Slice index 254, CT scan slice, Image size 512x512 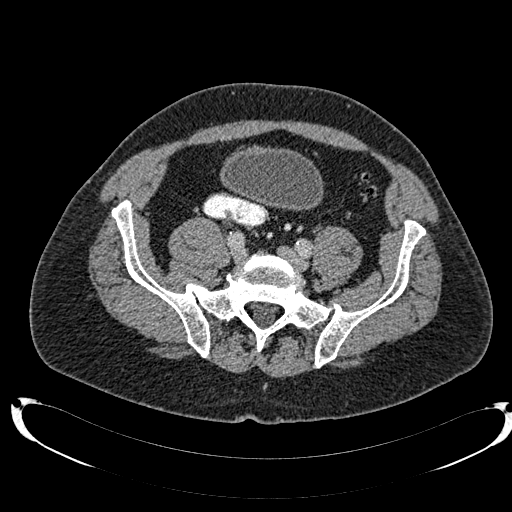
Urinary bladder: region(227, 150, 321, 206).